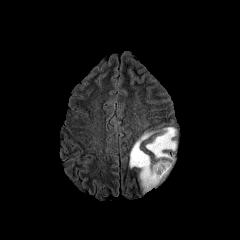
FLAIR magnetic resonance.
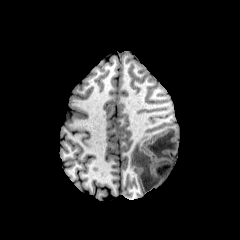
T1-weighted MRI.
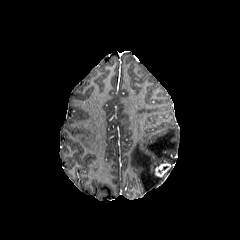
Post-contrast T1-weighted MR image.
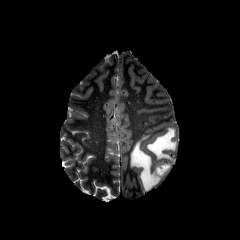
T2-weighted MR.
<segmentation>
  <enhancing_tumor>[x1=154, y1=161, x2=171, y2=176]</enhancing_tumor>
  <non-enhancing_tumor_core>[x1=155, y1=174, x2=166, y2=184]</non-enhancing_tumor_core>
  <edema>[x1=145, y1=127, x2=176, y2=162], [x1=129, y1=131, x2=159, y2=191]</edema>
</segmentation>